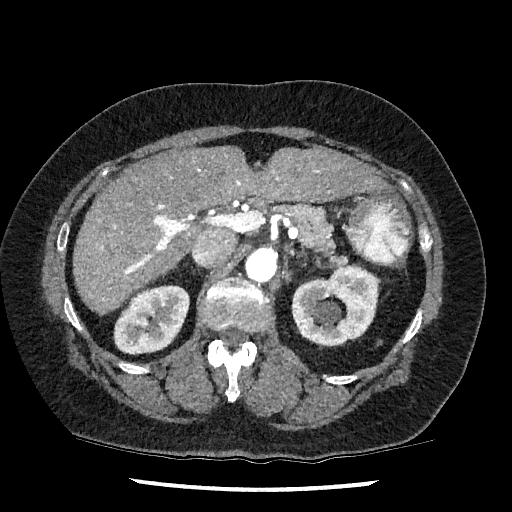

CT image
liver:
  - region(73, 146, 390, 313)
kidney:
  - region(114, 286, 188, 353)
  - region(292, 258, 378, 345)